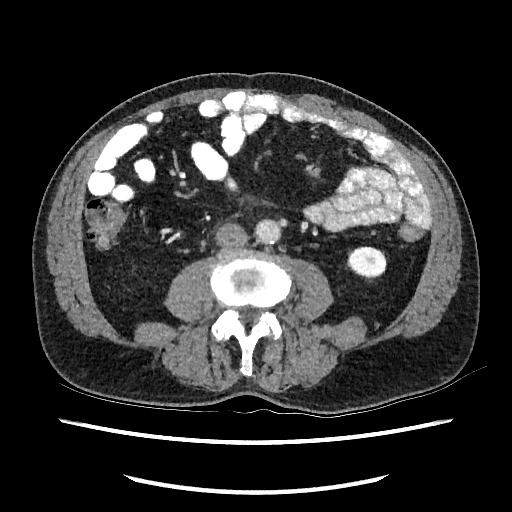
CT scan slice, Abdomen
<segmentation>
  <kidney><box>348,247,386,277</box></kidney>
</segmentation>